Slice 32 of 155.
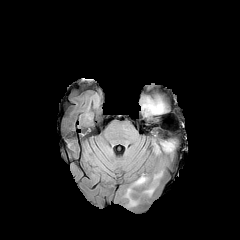
FLAIR MR.
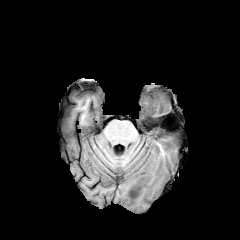
Same slice, T1-weighted MR image.
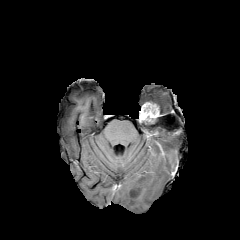
Post-contrast T1-weighted MRI.
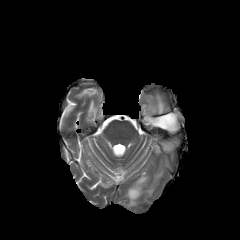
T2-weighted MRI.
Findings:
* edema: box=[152, 139, 174, 154]; box=[132, 173, 147, 187]; box=[140, 98, 164, 120]
* enhancing tumor: box=[145, 104, 159, 114]